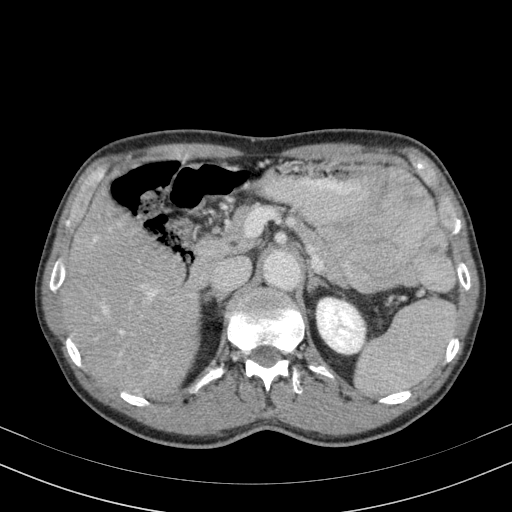

CT scan slice
The kidney appears at rect(317, 298, 364, 353). 2 liver regions appear at rect(63, 176, 204, 400); rect(205, 262, 215, 285).